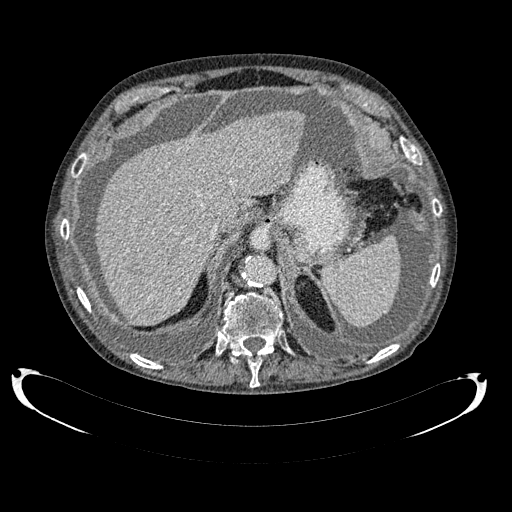 Liver; CT image
The liver is bounded by left=96, top=111, right=304, bottom=324. 4 focal liver lesion regions are located at left=147, top=305, right=158, bottom=317; left=129, top=261, right=140, bottom=274; left=276, top=116, right=301, bottom=146; left=168, top=258, right=180, bottom=265.